MR image, Slice 17/42, Medial temporal lobe

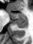

{"anterior_hippocampus": ["11, 13, 26, 19"], "posterior_hippocampus": ["15, 20, 26, 28"]}